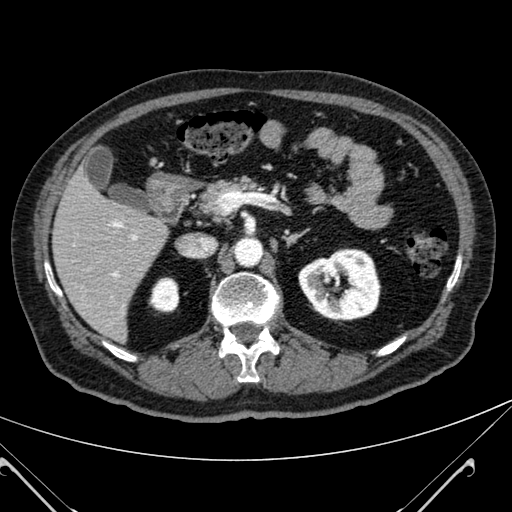
Liver. CT scan slice. 512x512 px. Kidney = 151 279 177 310, 299 250 379 318.
Liver = 50 180 167 343.